Slice 442/624, Image size 512x512, CT 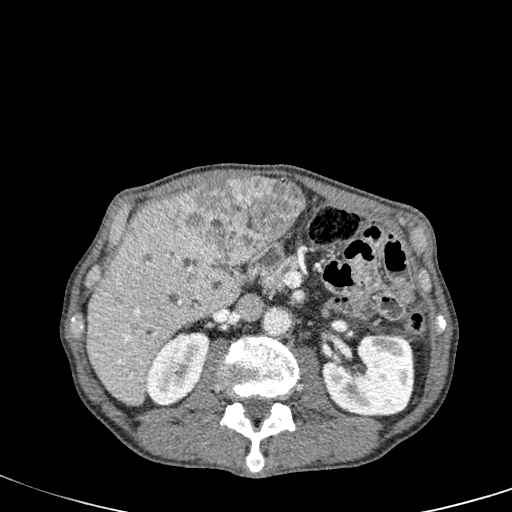
hepatic lesion: x1=187, y1=176, x2=304, y2=264; x1=188, y1=272, x2=207, y2=281 | liver: x1=87, y1=191, x2=239, y2=405 | kidney: x1=145, y1=333, x2=208, y2=404; x1=323, y1=336, x2=412, y2=414